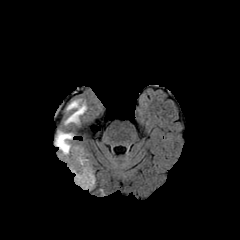
FLAIR MR.
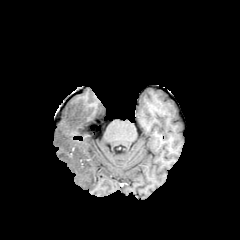
T1-weighted MRI.
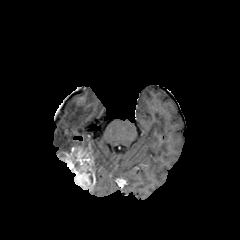
Post-contrast T1-weighted magnetic resonance of the same slice.
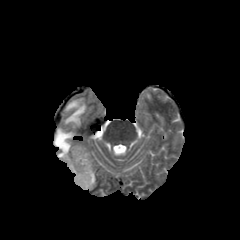
Same slice, T2-weighted MR image.
Head, 240x240
{
  "enhancing_tumor": [
    "x1=60, y1=149, x2=95, y2=189"
  ],
  "edema": [
    "x1=63, y1=99, x2=87, y2=125",
    "x1=55, y1=129, x2=73, y2=153"
  ]
}